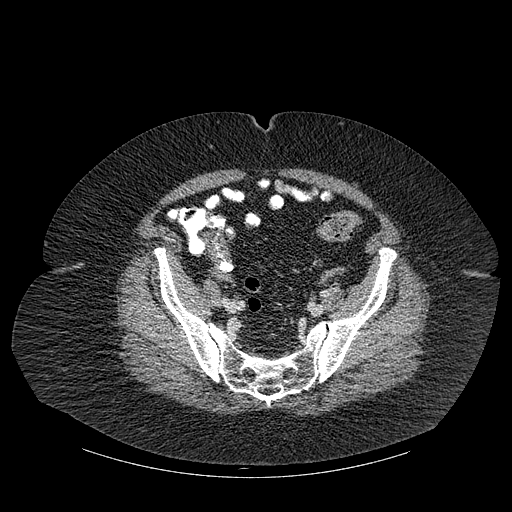

CT scan slice
Annotated regions:
- bone: left=223, top=188, right=239, bottom=199; left=154, top=248, right=396, bottom=405